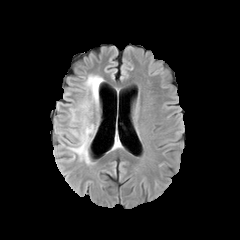
FLAIR MRI.
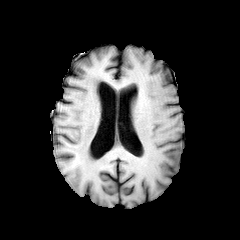
T1-weighted MRI.
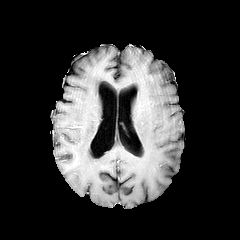
Post-contrast T1-weighted MRI of the same slice.
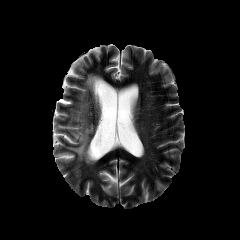
T2-weighted magnetic resonance of the same slice.
240x240.
edema:
  - (68, 74, 104, 163)